CT scan slice | Field of view 364 mm wide, 2.50 mm slice spacing
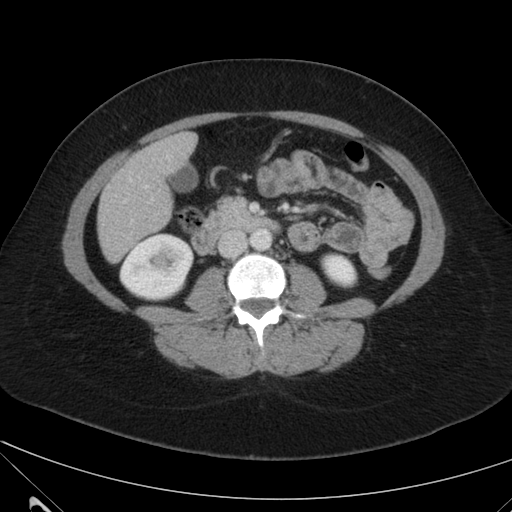 {"kidney": ["325, 256, 353, 282", "121, 235, 189, 298"], "liver": ["98, 132, 194, 262"]}